Image width 386 mm; Abdomen; Computed tomography; Slice 115 of 168
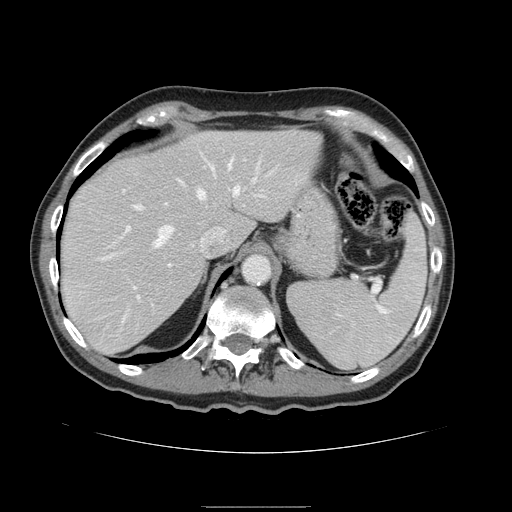 Segmented structures:
- spleen: left=287, top=214, right=427, bottom=370